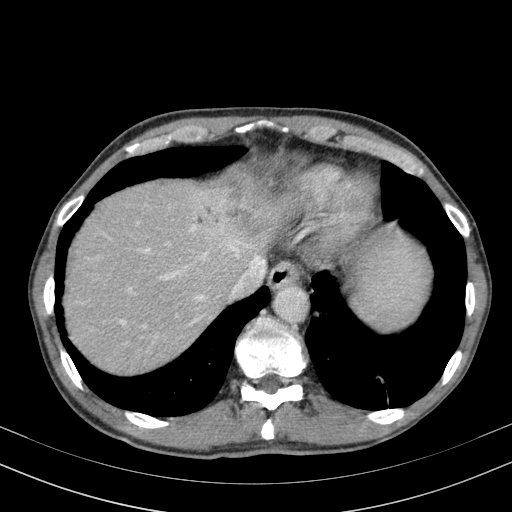
CT slice.
Annotated regions:
- liver: (x1=63, y1=162, x2=273, y2=375)
- liver lesion: (x1=241, y1=211, x2=251, y2=225)